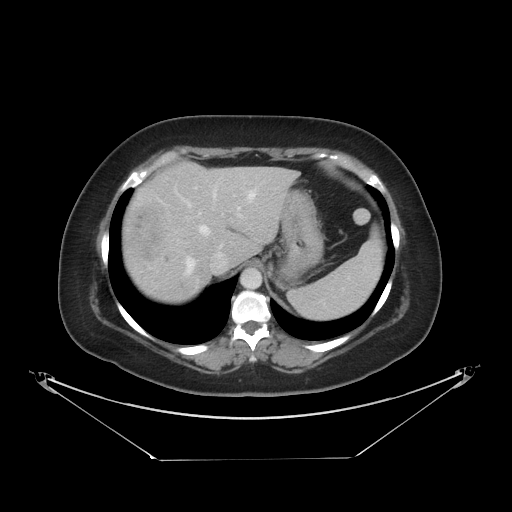
Abdomen. 512x512. CT slice.

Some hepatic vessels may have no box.
<segmentation>
  <hepatic_vessel>238, 214, 241, 216; 186, 258, 194, 272; 246, 187, 256, 202; 199, 212, 200, 214; 181, 197, 190, 206; 198, 225, 210, 235; 194, 186, 197, 188; 212, 183, 217, 200</hepatic_vessel>
  <liver_tumor>130, 206, 165, 260</liver_tumor>
</segmentation>